FLAIR magnetic resonance.
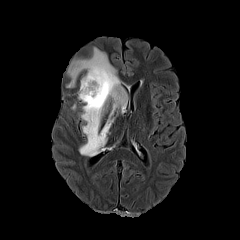
T1-weighted MRI.
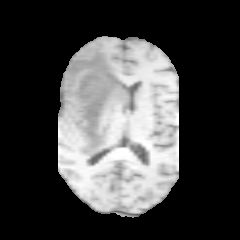
Post-contrast T1-weighted MRI.
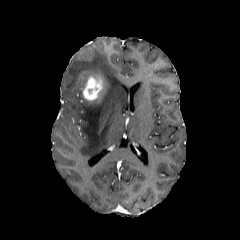
T2-weighted MR.
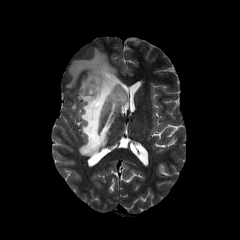
Edema: <box>66,47,127,156</box>.
Enhancing tumor: <box>76,69,101,100</box>.